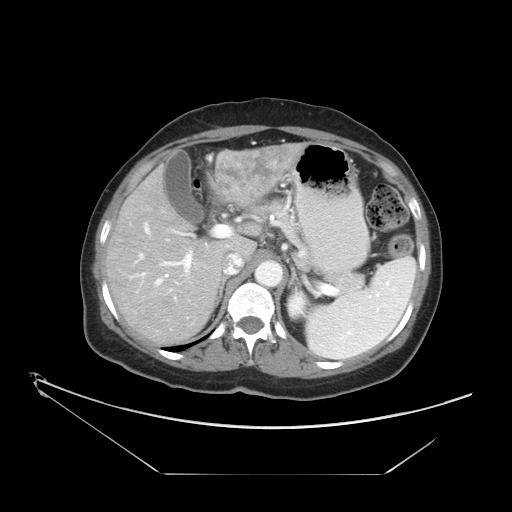
CT scan slice, Abdomen
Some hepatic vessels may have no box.
- hepatic vessel: x1=136, y1=273, x2=143, y2=275; x1=156, y1=278, x2=161, y2=283; x1=165, y1=274, x2=167, y2=276; x1=162, y1=254, x2=191, y2=270; x1=145, y1=223, x2=149, y2=232; x1=139, y1=254, x2=143, y2=259
- liver tumor: x1=220, y1=151, x2=288, y2=191